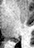
Magnetic resonance
The posterior hippocampus appears at left=11, top=39, right=19, bottom=42.